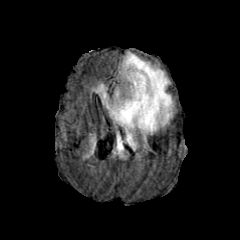
FLAIR MR image.
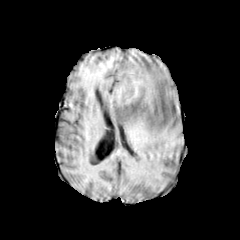
T1-weighted magnetic resonance of the same slice.
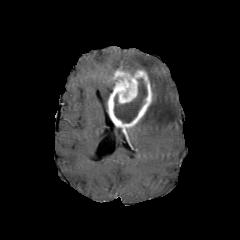
Post-contrast T1-weighted MRI.
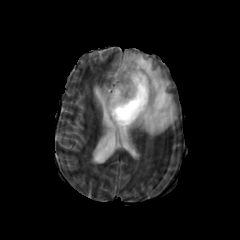
T2-weighted MR image.
3 edema regions appear at <box>121,51,173,144</box>, <box>97,84,108,108</box>, <box>116,132,123,150</box>. The enhancing tumor lies within <box>107,65,152,128</box>. The non-enhancing tumor core is located at <box>114,78,147,123</box>.